Computed tomography, Slice 511/605, 512x512 px 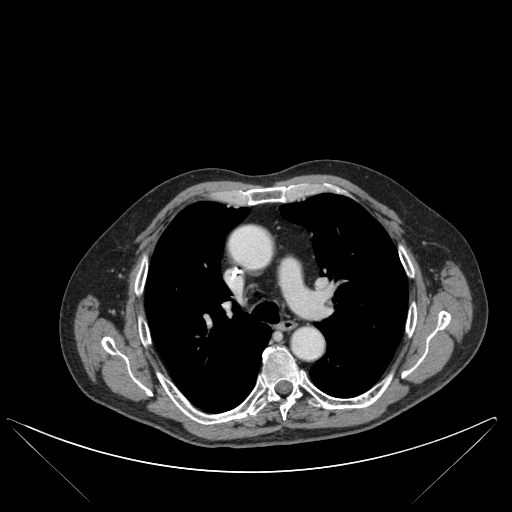
Annotated regions:
- bone: [399, 246, 413, 276], [101, 337, 152, 395], [406, 303, 416, 335], [239, 186, 291, 204], [138, 318, 150, 344], [402, 311, 450, 377], [157, 346, 391, 424], [135, 257, 147, 294]
- lung: [145, 202, 279, 412], [280, 193, 407, 397]